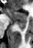
Medial temporal lobe, MRI
{
  "posterior_hippocampus": [
    "(15,22,26,30)"
  ],
  "anterior_hippocampus": [
    "(5,9,26,21)"
  ]
}